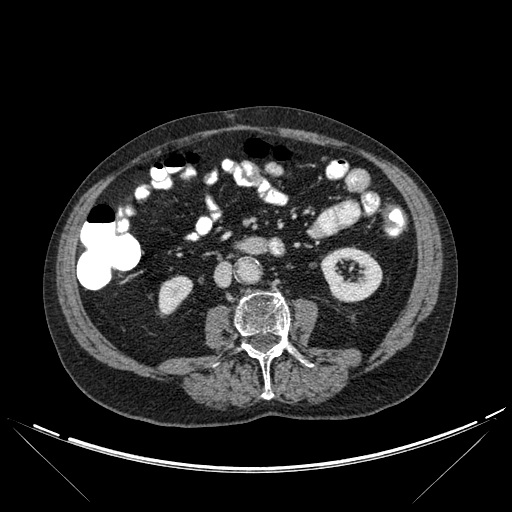

CT
Segmented structures:
* bone: left=234, top=292, right=290, bottom=399
* kidney: left=159, top=276, right=192, bottom=313; left=321, top=248, right=381, bottom=301